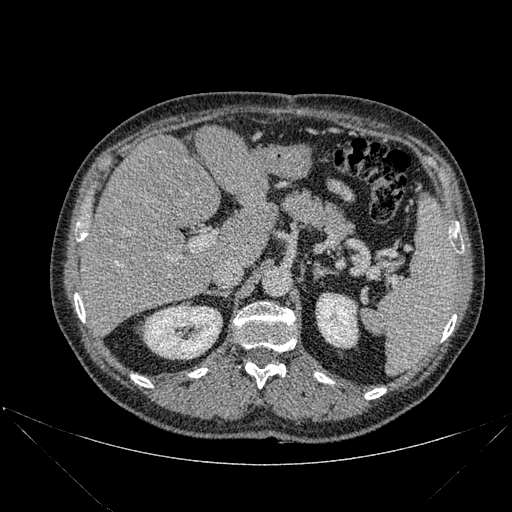

512x512; Abdomen; Computed tomography
2 liver regions are located at (78,135,222,336), (196,125,275,267). 10 bone regions appear at (314,372,333,383), (365,388,385,399), (245,362,285,388), (74,293,85,322), (131,374,152,387), (76,222,87,240), (233,302,295,351), (450,223,463,252), (189,368,207,377), (441,314,456,341). 2 kidney regions are bounded by (316,293,357,347), (144,305,221,358).